CT slice; Slice index 265
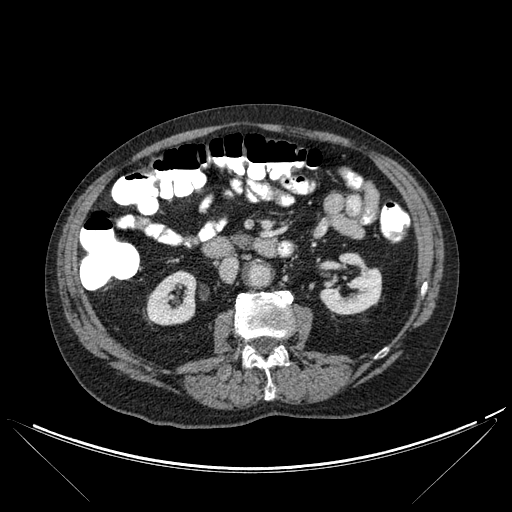
kidney:
  - x1=321, y1=253, x2=381, y2=313
  - x1=147, y1=271, x2=195, y2=324
bone:
  - x1=242, y1=345, x2=287, y2=399
  - x1=235, y1=291, x2=293, y2=341